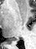

MRI slice
Posterior hippocampus at [x1=7, y1=41, x2=11, y2=43], [x1=11, y1=39, x2=16, y2=39].